FLAIR MR image.
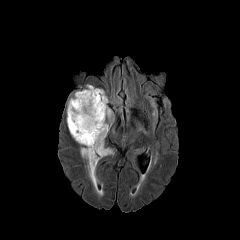
T1-weighted magnetic resonance.
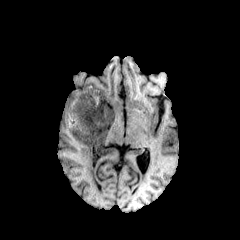
Post-contrast T1-weighted MR.
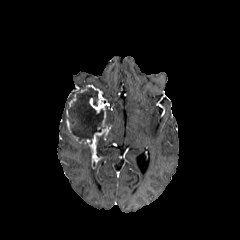
T2-weighted MR image.
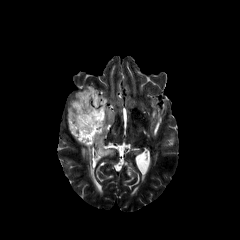
Head
Edema: bounding box bbox=[106, 110, 114, 124]; bbox=[97, 132, 118, 157]; bbox=[82, 147, 91, 161].
Enhancing tumor: bounding box bbox=[66, 84, 110, 169]; bbox=[69, 94, 76, 106].
Non-enhancing tumor core: bounding box bbox=[65, 88, 104, 140].